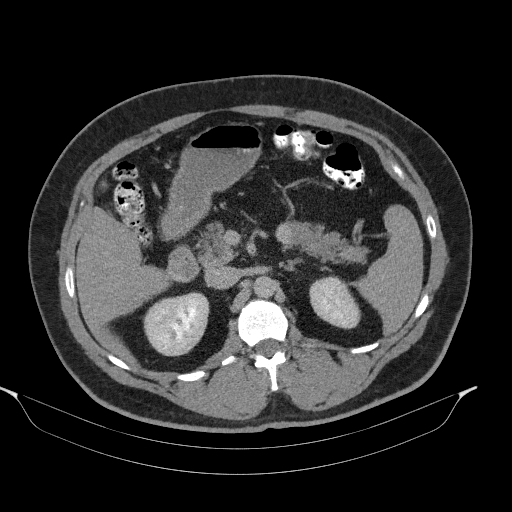

Abdomen | 512x512 px | CT
Pancreatic tumor at 276 224 292 244.
Pancreas at 283 221 365 263, 197 222 231 266.